FLAIR MR.
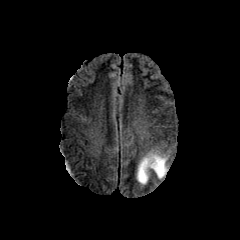
T1-weighted MR.
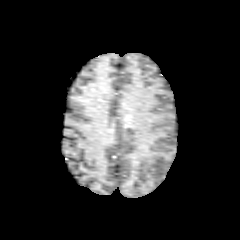
Post-contrast T1-weighted MR.
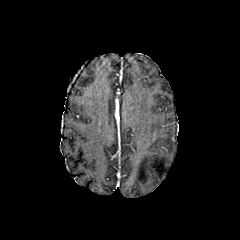
T2-weighted MR.
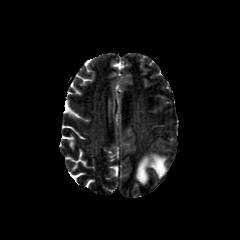
240x240 px.
Edema = <box>136,152,167,184</box>.